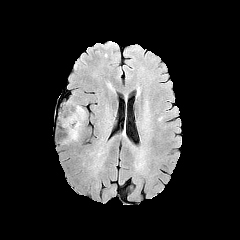
FLAIR magnetic resonance.
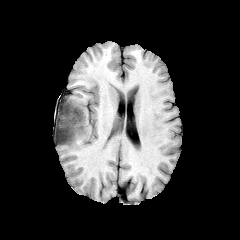
T1-weighted MRI.
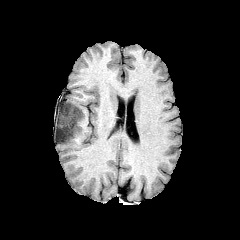
Post-contrast T1-weighted MR image.
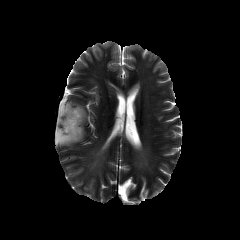
Same slice, T2-weighted magnetic resonance.
Head
• non-enhancing tumor core: [x1=58, y1=108, x2=82, y2=142]
• edema: [x1=59, y1=103, x2=76, y2=119], [x1=76, y1=105, x2=86, y2=123]